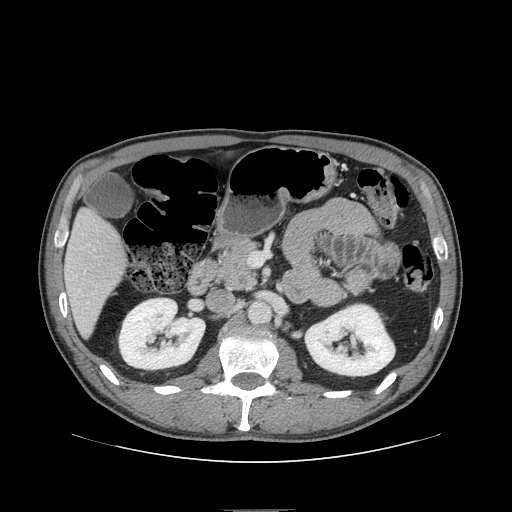 CT image

pancreas: bbox=[219, 242, 258, 286]